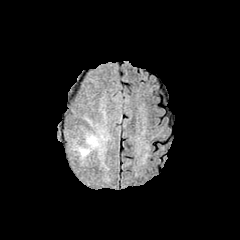
FLAIR MR.
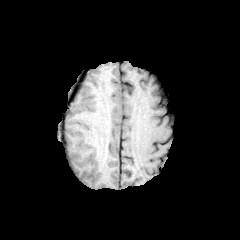
T1-weighted MR image of the same slice.
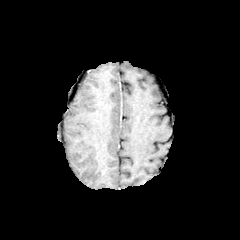
Post-contrast T1-weighted magnetic resonance.
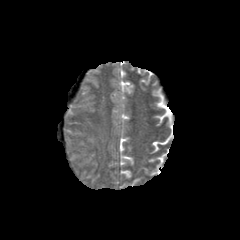
Same slice, T2-weighted MR.
Head; Image size 240x240
Edema = rect(79, 147, 93, 155).